FLAIR MR.
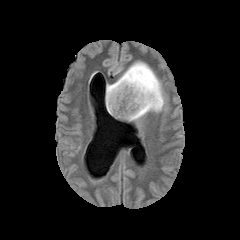
T1-weighted magnetic resonance.
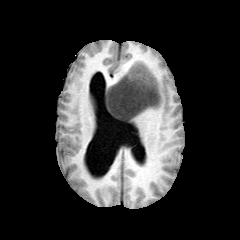
Post-contrast T1-weighted MRI.
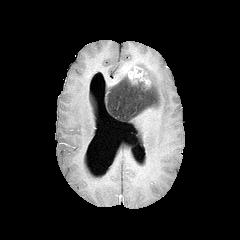
T2-weighted MRI.
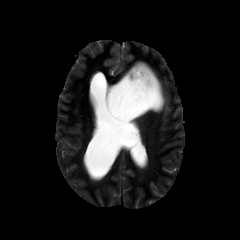
Brain
Annotated regions:
- edema: (x1=106, y1=59, x2=167, y2=122)
- non-enhancing tumor core: (x1=105, y1=73, x2=160, y2=122)
- enhancing tumor: (x1=124, y1=64, x2=152, y2=89)